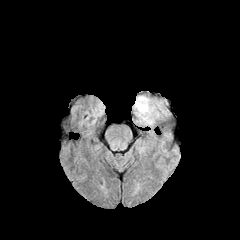
FLAIR MRI.
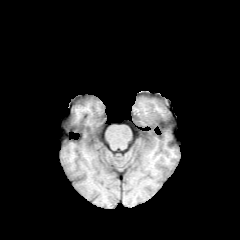
T1-weighted MR.
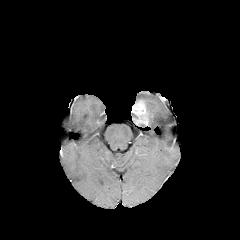
Post-contrast T1-weighted magnetic resonance.
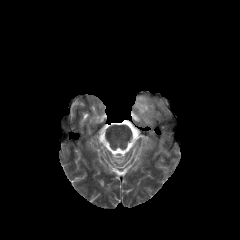
T2-weighted MR image.
240x240 | Head
Enhancing tumor at <box>136,117,147,125</box>, <box>133,102,145,115</box>.
Edema at <box>137,141,148,153</box>, <box>135,95,169,127</box>.
Non-enhancing tumor core at <box>137,99,152,124</box>.